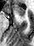 Magnetic resonance

The anterior hippocampus appears at 12:5:25:17.